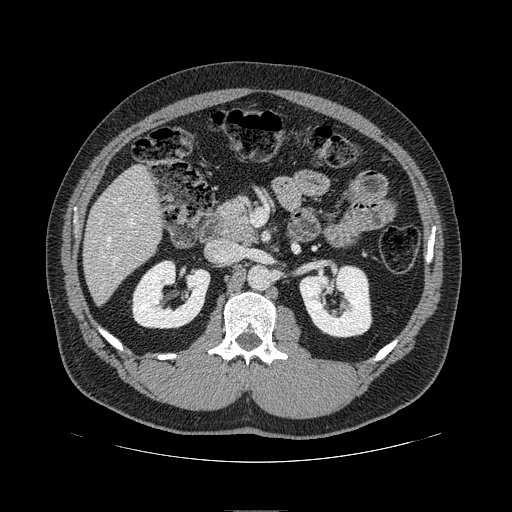
CT scan slice

Pancreas — [220, 201, 255, 243].